Head; Field of view 240x240 mm; Image size 240x240
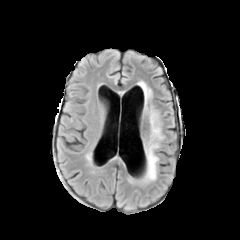
FLAIR MRI.
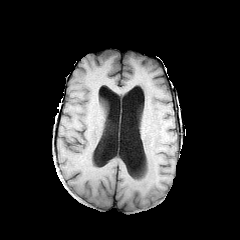
Same slice, T1-weighted MRI.
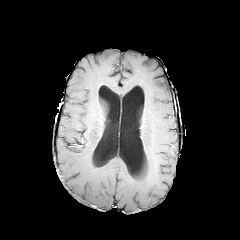
Post-contrast T1-weighted MR.
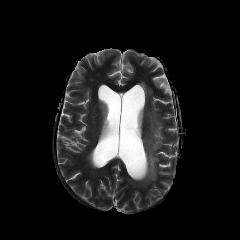
T2-weighted magnetic resonance.
2 edema regions are located at x1=140, y1=82, x2=151, y2=96; x1=143, y1=112, x2=162, y2=183.